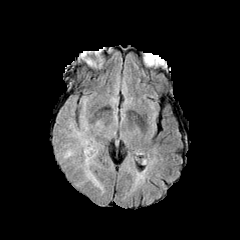
FLAIR MRI.
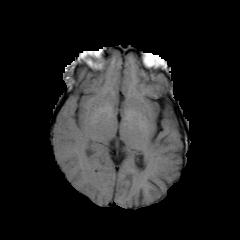
T1-weighted MR image of the same slice.
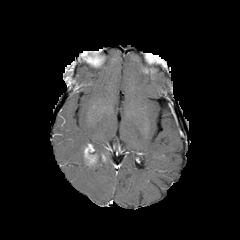
Post-contrast T1-weighted MR image.
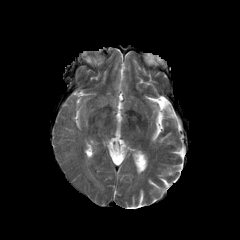
Same slice, T2-weighted MR image.
240x240, Brain
2 edema regions are bounded by (82,121,89,132), (74,133,103,190). 2 enhancing tumor regions appear at (89,157,95,164), (85,145,94,156).